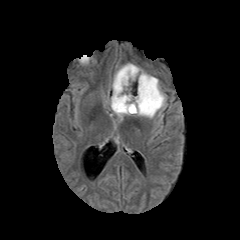
FLAIR MRI.
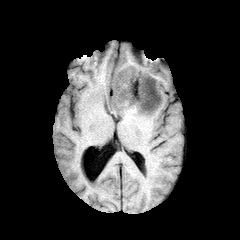
T1-weighted MR.
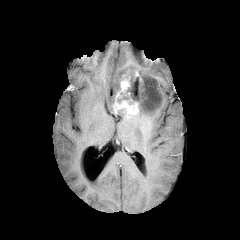
Post-contrast T1-weighted MR image.
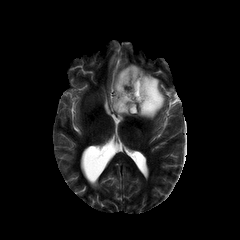
T2-weighted MR of the same slice.
edema: box=[104, 63, 167, 124]; box=[128, 80, 137, 91] | non-enhancing tumor core: box=[146, 86, 156, 98]; box=[118, 76, 143, 102] | enhancing tumor: box=[113, 76, 138, 114]